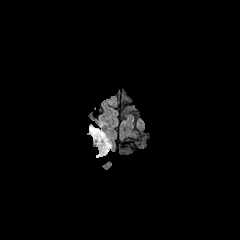
FLAIR MRI.
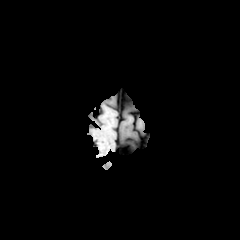
T1-weighted MR of the same slice.
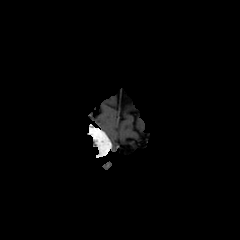
Post-contrast T1-weighted MR.
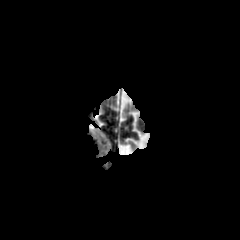
Same slice, T2-weighted MRI.
Head
Enhancing tumor: bounding box (left=88, top=124, right=111, bottom=157).